MRI | Medial temporal lobe | 38x52 px | Slice 15 of 34

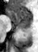 Segmented structures:
• posterior hippocampus: 16,24,30,31
• anterior hippocampus: 7,9,31,23